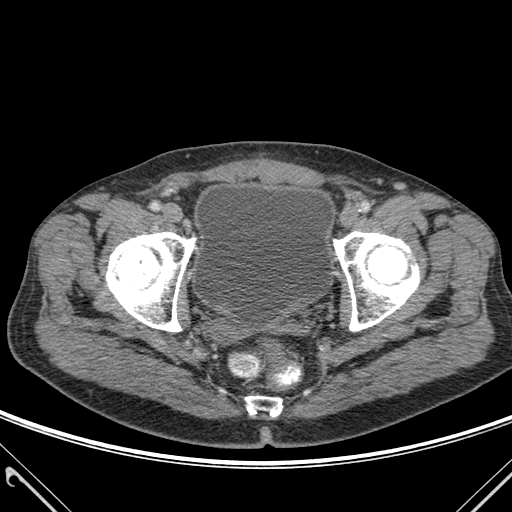
Lower abdomen | CT slice

• bone: x1=333, y1=231, x2=419, y2=330; x1=245, y1=396, x2=282, y2=416; x1=106, y1=232, x2=195, y2=331
• urinary bladder: x1=195, y1=187, x2=332, y2=317